Liver; Computed tomography

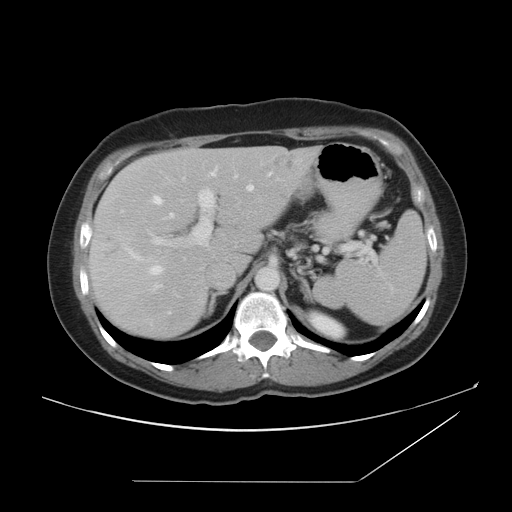
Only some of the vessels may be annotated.
Liver tumor — (277,154,295,169).
Hepatic vessel — (171,213,173,217), (211,167,216,175), (192,216,211,246), (150,266,162,274), (199,189,214,207), (150,233,152,234), (153,196,161,203), (234,175,237,177), (247,185,252,190), (153,237,172,245), (153,284,161,291), (268,172,271,175), (122,244,139,260).